CT 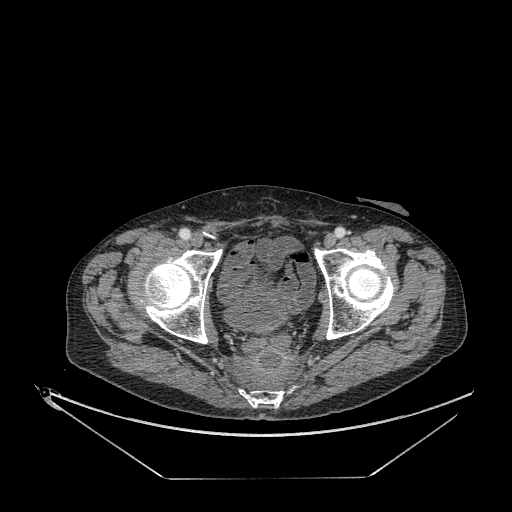

* urinary bladder: 258 241 282 270, 224 272 290 332